MRI slice | 37x48 | Hippocampus 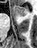
Anterior hippocampus at x1=13, y1=6, x2=25, y2=15.